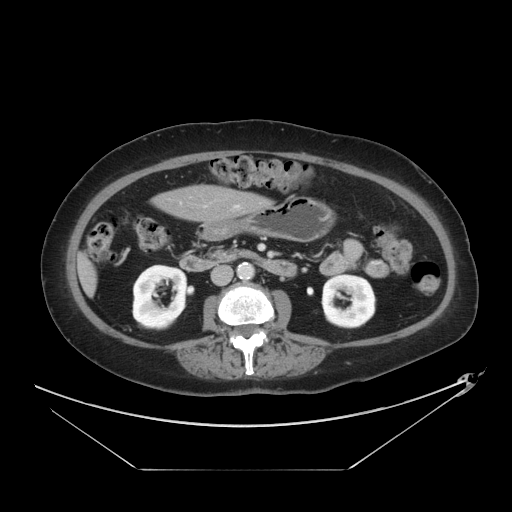
CT; 512x512 px

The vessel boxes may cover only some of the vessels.
Hepatic vessel — [235, 206, 237, 207].